FLAIR MRI.
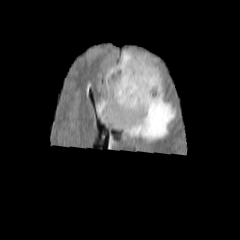
T1-weighted MR.
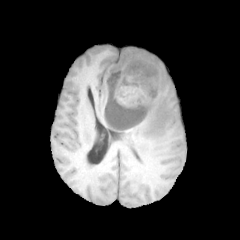
Post-contrast T1-weighted MRI.
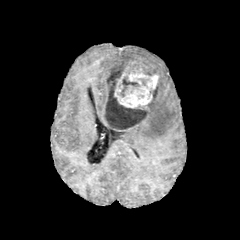
T2-weighted magnetic resonance.
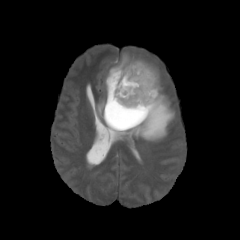
2 non-enhancing tumor core regions appear at [x1=120, y1=75, x2=140, y2=96], [x1=104, y1=55, x2=159, y2=129]. The enhancing tumor lies within [x1=114, y1=66, x2=158, y2=108]. 2 edema regions are located at [x1=99, y1=81, x2=176, y2=142], [x1=124, y1=51, x2=159, y2=73].